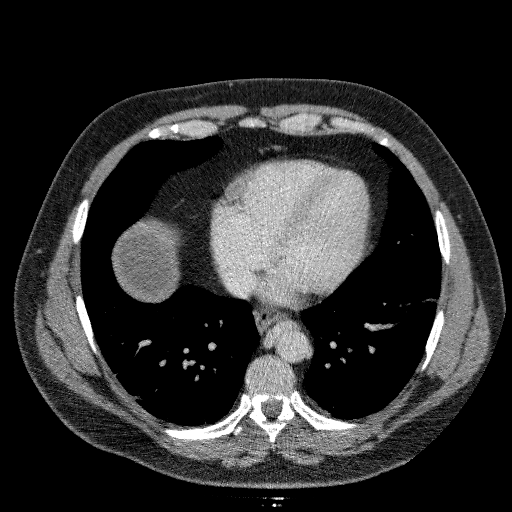
Computed tomography
{"liver": ["<box>114,223,177,300</box>"]}